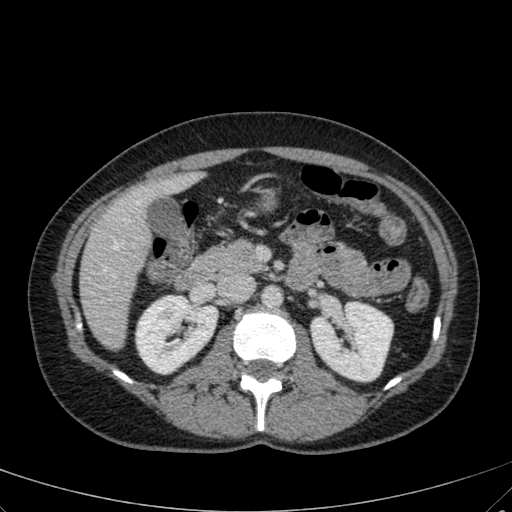

CT scan slice.
2 kidney regions are bounded by (left=136, top=296, right=216, bottom=372), (left=312, top=302, right=392, bottom=380). The liver is bounded by (left=80, top=174, right=191, bottom=349).